CT | Abdomen | Image size 512x512

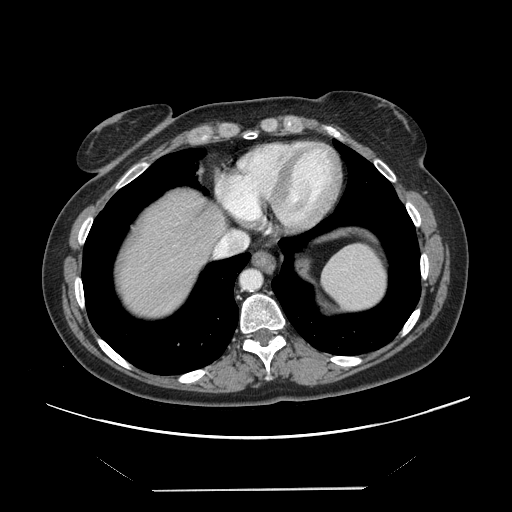

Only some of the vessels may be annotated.
Findings:
• hepatic vessel: l=214, t=231, r=244, b=257